CT scan slice
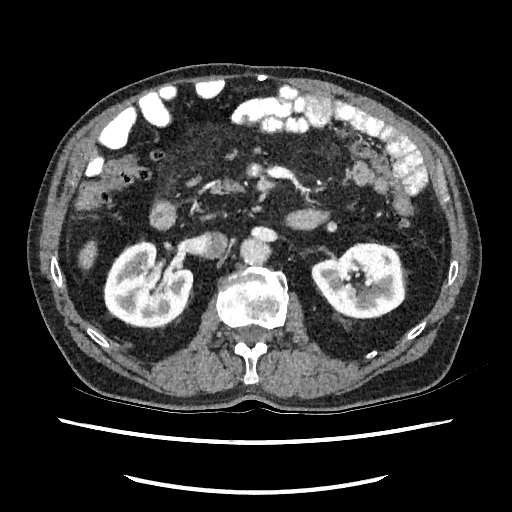

{
  "liver": [
    "(x1=81, y1=246, x2=93, y2=265)"
  ],
  "kidney": [
    "(x1=312, y1=243, x2=404, y2=318)",
    "(x1=104, y1=241, x2=192, y2=327)"
  ]
}